240x240 px; Head; Field of view 240 mm wide, 1.00 mm slice spacing; Slice 90 of 155
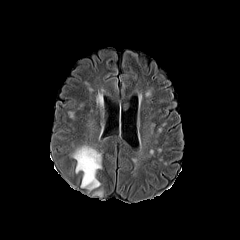
FLAIR MRI.
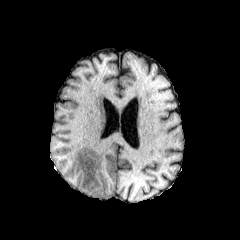
T1-weighted magnetic resonance.
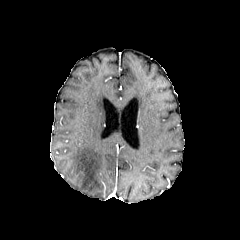
Post-contrast T1-weighted magnetic resonance.
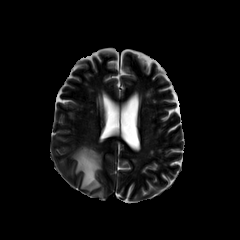
T2-weighted magnetic resonance of the same slice.
edema:
  - (x1=72, y1=146, x2=101, y2=190)